CT image. Slice 21/43. Image size 512x512. 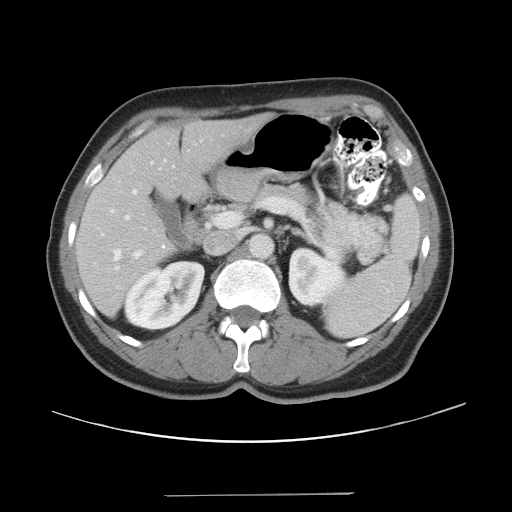
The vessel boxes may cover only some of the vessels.
Segmented structures:
* hepatic vessel: left=167, top=143, right=168, bottom=144; left=151, top=161, right=152, bottom=163; left=117, top=286, right=119, bottom=289; left=134, top=250, right=142, bottom=257; left=114, top=266, right=118, bottom=270; left=114, top=249, right=121, bottom=260; left=163, top=159, right=165, bottom=162; left=145, top=227, right=146, bottom=229; left=111, top=209, right=113, bottom=212; left=195, top=143, right=196, bottom=144; left=125, top=216, right=129, bottom=218; left=133, top=190, right=135, bottom=193